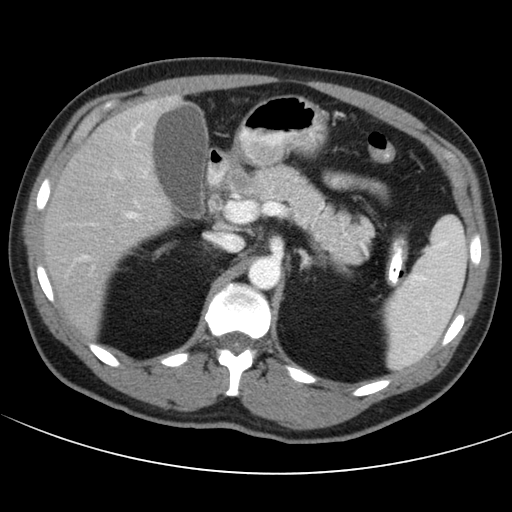

CT image, Abdomen
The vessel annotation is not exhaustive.
<segmentation>
  <hepatic_vessel>left=127, top=212, right=135, bottom=217; left=131, top=126, right=137, bottom=135</hepatic_vessel>
</segmentation>